CT, Slice index 82, Liver 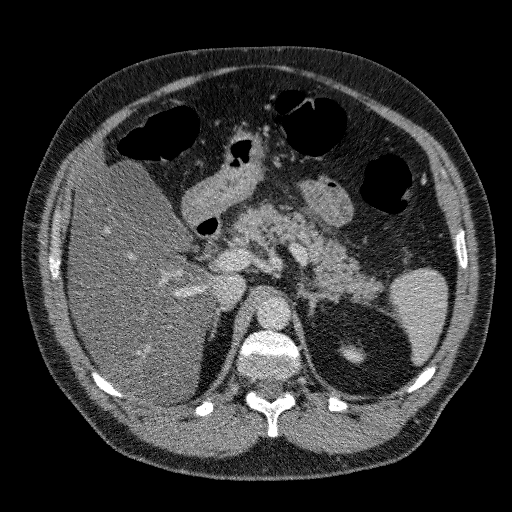

The liver appears at x1=68, y1=142, x2=218, y2=401.